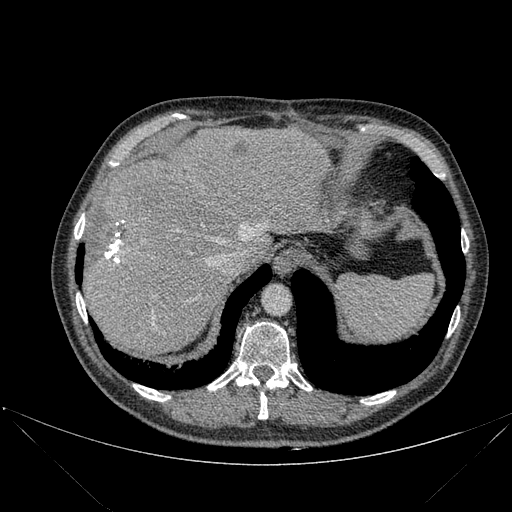

CT image
lung: [91,264,271,389], [75,244,84,284], [291,156,465,394] | hepatic lesion: [233,142,246,154] | bone: [461,229,468,252], [207,322,311,390], [76,294,87,322], [74,214,84,239], [133,384,169,401], [258,392,267,418], [447,311,459,336], [361,391,395,405] | liver: [244,240,257,271], [83,126,337,353], [260,233,271,251]